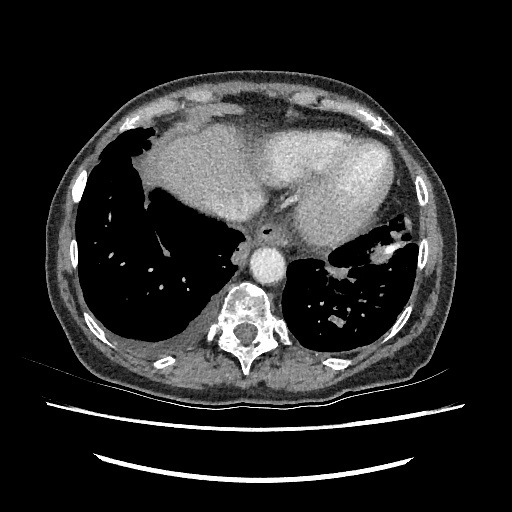
Abdomen. Computed tomography. Image size 512x512.

The liver is at box(157, 128, 267, 210).